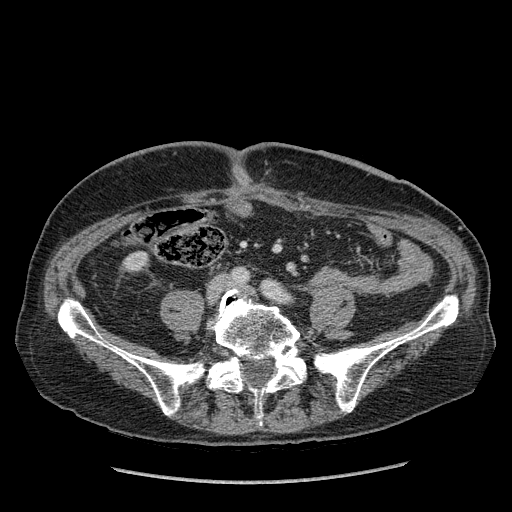

CT scan slice. 512x512.

Kidney — 123,252,147,270.